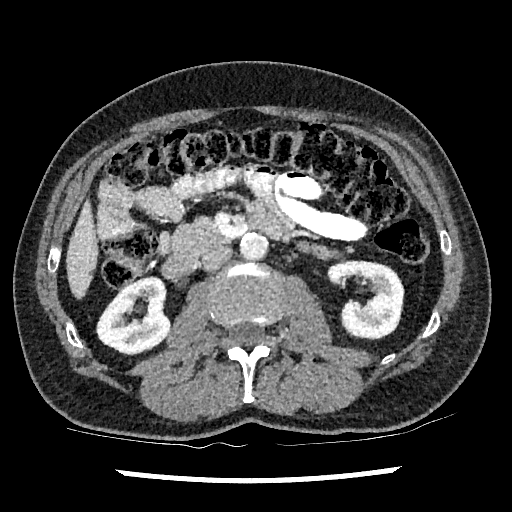
Liver | Computed tomography

Liver — {"x1": 66, "y1": 205, "x2": 97, "y2": 298}.
Kidney — {"x1": 97, "y1": 278, "x2": 169, "y2": 353}, {"x1": 329, "y1": 262, "x2": 402, "y2": 337}.